FLAIR MR image.
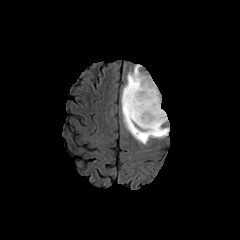
T1-weighted MR image.
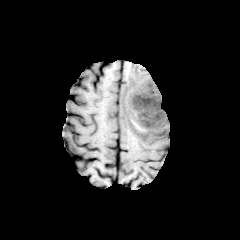
Post-contrast T1-weighted MRI.
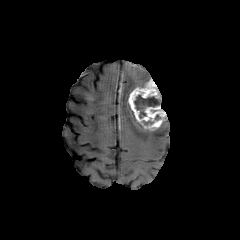
T2-weighted MR.
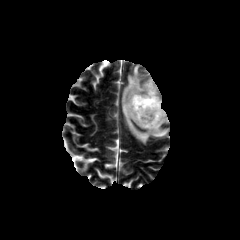
Non-enhancing tumor core: bounding box [x1=134, y1=95, x2=158, y2=118], [x1=132, y1=111, x2=148, y2=130].
Edema: bounding box [x1=120, y1=64, x2=169, y2=145].
Enhancing tumor: bounding box [x1=126, y1=78, x2=167, y2=133].